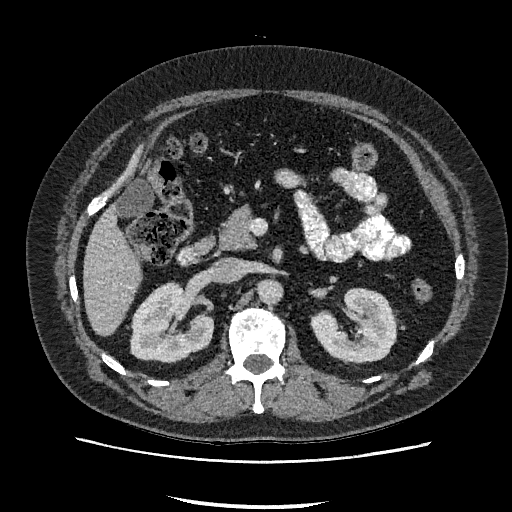
CT scan slice

• kidney: (131,284,212,361), (312,289,395,361)
• liver: (83,205,141,334)